FLAIR MR image.
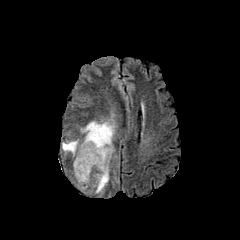
T1-weighted magnetic resonance.
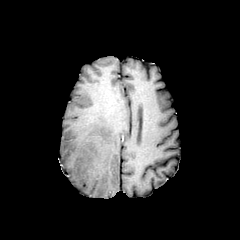
Post-contrast T1-weighted MR.
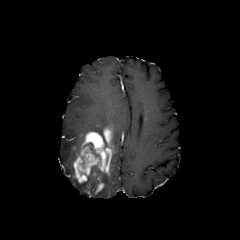
T2-weighted MR.
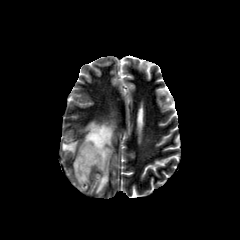
Annotated regions:
- non-enhancing tumor core: (81, 142, 98, 156), (90, 165, 100, 174)
- enhancing tumor: (73, 127, 113, 182)
- edema: (93, 171, 109, 194), (81, 119, 115, 144), (62, 139, 81, 158)